Slice index 473. 512x512. Thorax. CT slice. 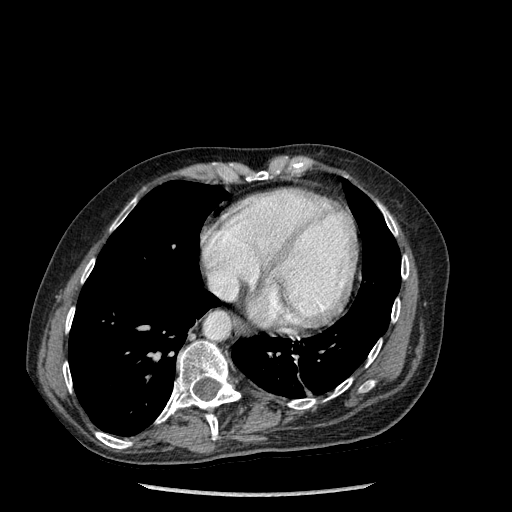
Bone — {"x1": 324, "y1": 378, "x2": 352, "y2": 400}, {"x1": 245, "y1": 170, "x2": 270, "y2": 181}, {"x1": 65, "y1": 307, "x2": 74, "y2": 332}, {"x1": 155, "y1": 340, "x2": 240, "y2": 439}, {"x1": 359, "y1": 380, "x2": 375, "y2": 392}, {"x1": 287, "y1": 398, "x2": 315, "y2": 409}, {"x1": 391, "y1": 298, "x2": 400, "y2": 322}, {"x1": 401, "y1": 255, "x2": 409, "y2": 279}, {"x1": 81, "y1": 258, "x2": 94, "y2": 283}, {"x1": 110, "y1": 197, "x2": 136, "y2": 230}, {"x1": 95, "y1": 432, "x2": 132, "y2": 448}, {"x1": 380, "y1": 206, "x2": 397, "y2": 235}, {"x1": 62, "y1": 362, "x2": 71, "y2": 392}, {"x1": 366, "y1": 339, "x2": 382, "y2": 367}.
Lung — {"x1": 68, "y1": 180, "x2": 227, "y2": 436}, {"x1": 232, "y1": 179, "x2": 400, "y2": 398}.